Abdomen; CT image 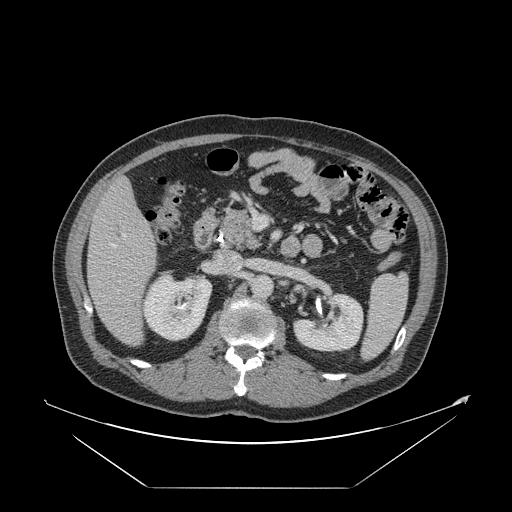 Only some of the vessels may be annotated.
Segmented structures:
* hepatic vessel: (122,235,125,236), (112,245,115,247)